Slice 87 of 155. Head.
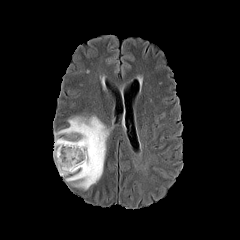
FLAIR MRI.
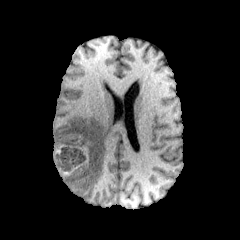
T1-weighted MRI.
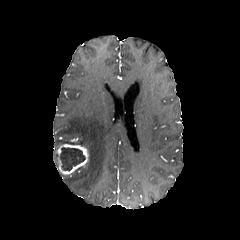
Post-contrast T1-weighted MR image.
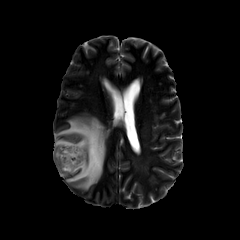
Same slice, T2-weighted MRI.
non-enhancing tumor core: 53 149 58 168, 60 147 85 171 | enhancing tumor: 56 144 89 174 | edema: 53 115 110 190